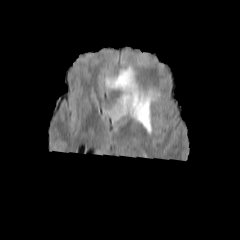
FLAIR MR.
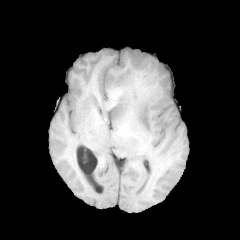
T1-weighted MRI.
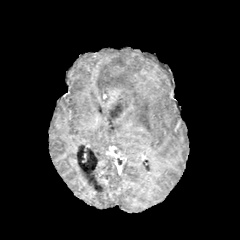
Post-contrast T1-weighted MR image of the same slice.
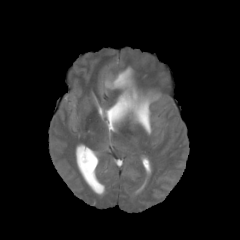
T2-weighted MR image.
Non-enhancing tumor core: bounding box bbox=[109, 103, 123, 117].
Edema: bounding box bbox=[105, 67, 160, 132].